Image size 240x240.
FLAIR MR image.
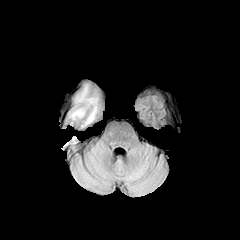
T1-weighted MR image.
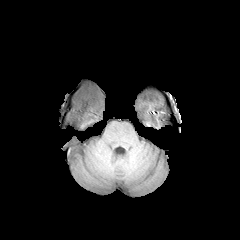
Post-contrast T1-weighted MR image.
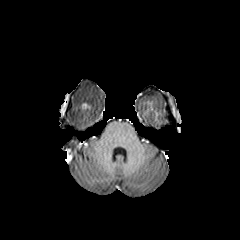
T2-weighted MR image.
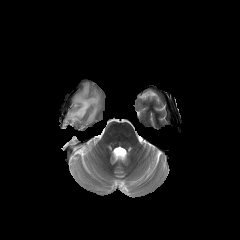
The edema is at 68, 85, 99, 125.